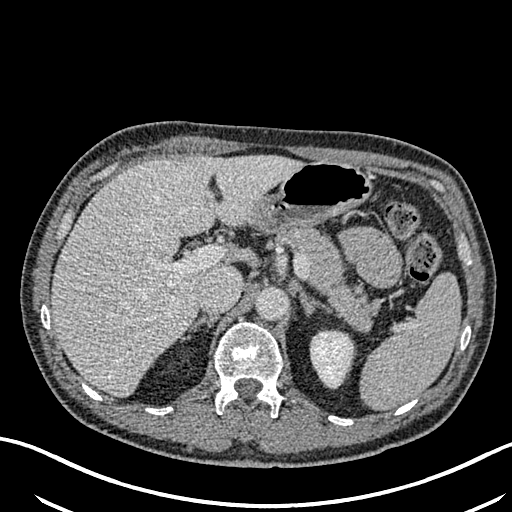
Computed tomography
hepatic_lesion:
  - 149, 293, 157, 301
  - 203, 196, 210, 208
kidney:
  - 311, 332, 352, 387
liver:
  - 226, 250, 257, 268
  - 52, 155, 302, 395